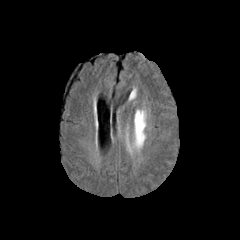
FLAIR MRI.
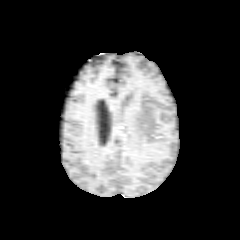
T1-weighted magnetic resonance.
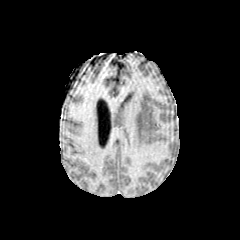
Post-contrast T1-weighted MR image.
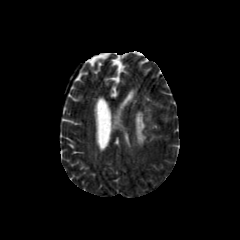
Same slice, T2-weighted MRI.
Edema: bounding box left=134, top=110, right=145, bottom=147.